Lower abdomen, Computed tomography
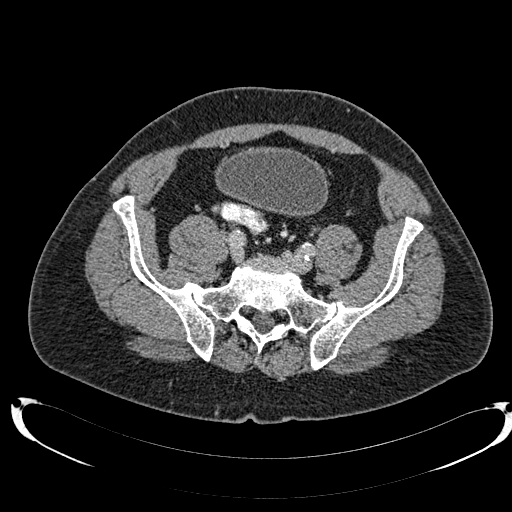 - urinary bladder: box(218, 149, 328, 213)